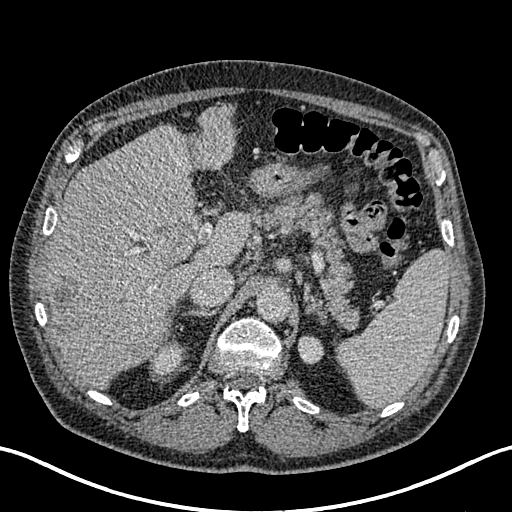

CT. {"kidney": ["x1=154, y1=347, x2=180, y2=373", "x1=300, y1=337, x2=322, y2=362"], "liver": ["x1=46, y1=106, x2=250, y2=388"], "focal_liver_lesion": ["x1=129, y1=341, x2=149, y2=359", "x1=147, y1=218, x2=193, y2=269", "x1=51, y1=277, x2=88, y2=331"]}